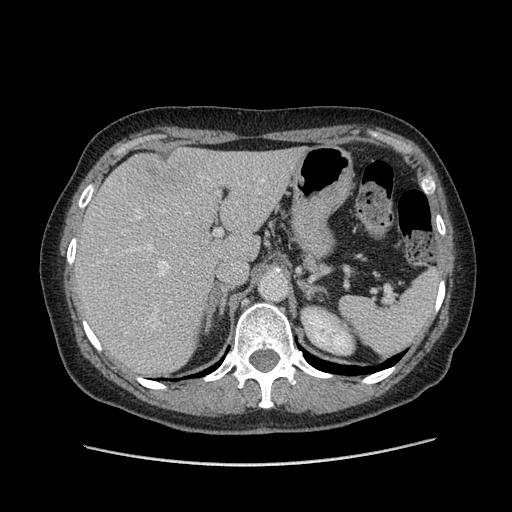 512x512 px; CT; Abdomen
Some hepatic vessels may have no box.
Annotated regions:
* liver tumor: <box>142,152,193,181</box>
* hepatic vessel: <box>139,274,149,281</box>, <box>150,309,157,320</box>, <box>147,246,151,250</box>, <box>216,193,218,194</box>, <box>213,229,222,236</box>, <box>154,260,169,275</box>, <box>135,211,140,219</box>